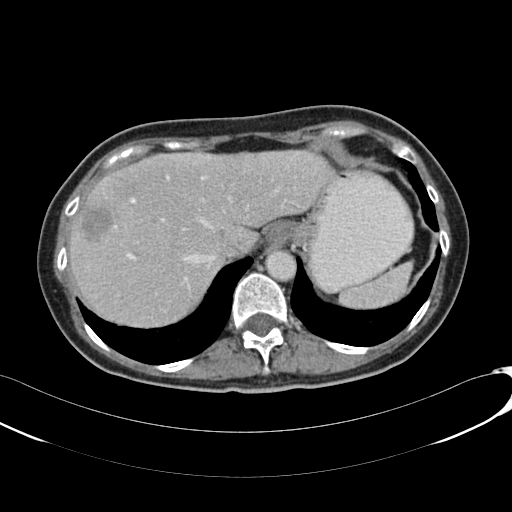

CT slice, Abdomen
liver: box=[70, 151, 327, 325] | hepatic lesion: box=[80, 204, 112, 239]; box=[236, 154, 243, 161]